Slice 327/630. Computed tomography. Abdomen.
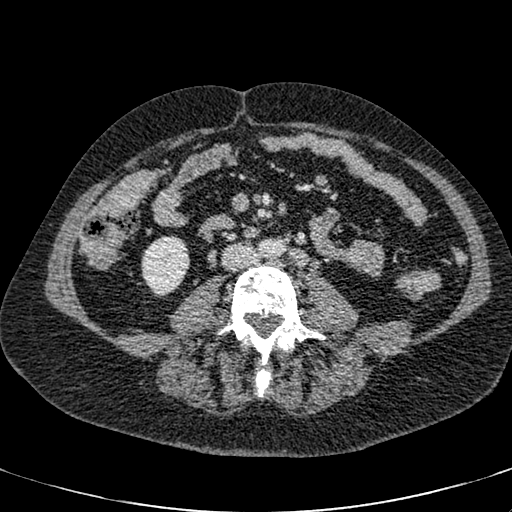

• kidney: 142 237 188 295